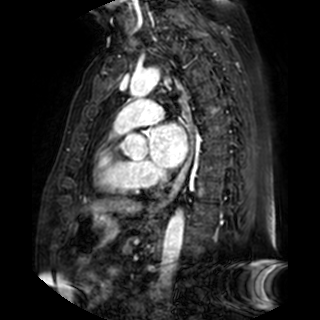
Cardiac; Magnetic resonance
{
  "left_atrium": [
    "x1=150 y1=123 x2=187 y2=167"
  ]
}